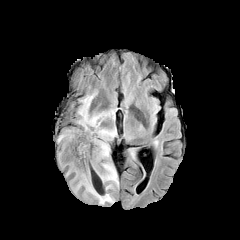
FLAIR magnetic resonance.
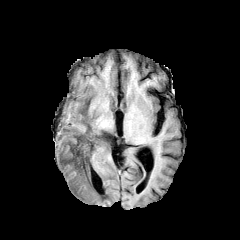
T1-weighted MRI.
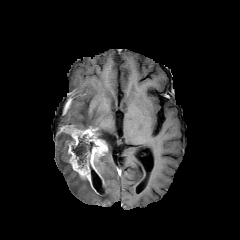
Post-contrast T1-weighted MR of the same slice.
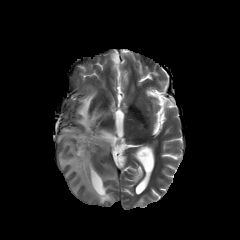
Same slice, T2-weighted MRI.
240x240 px
{
  "enhancing_tumor": [
    {"x1": 62, "y1": 126, "x2": 107, "y2": 158},
    {"x1": 68, "y1": 147, "x2": 92, "y2": 187}
  ],
  "edema": [
    {"x1": 58, "y1": 91, "x2": 118, "y2": 203}
  ],
  "non-enhancing_tumor_core": [
    {"x1": 98, "y1": 134, "x2": 109, "y2": 145},
    {"x1": 68, "y1": 135, "x2": 99, "y2": 174}
  ]
}